FLAIR MR.
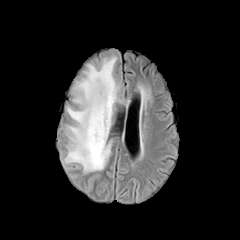
T1-weighted MR image.
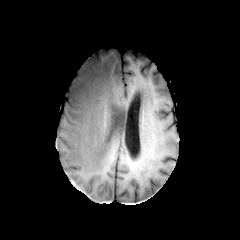
Post-contrast T1-weighted MR image.
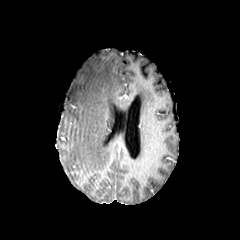
T2-weighted MR.
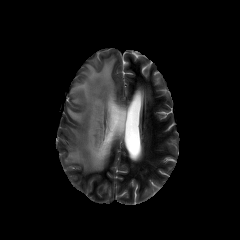
Head
edema: region(65, 56, 118, 171)